FLAIR MRI.
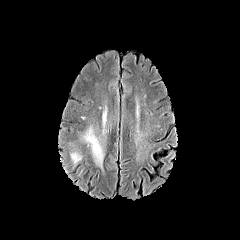
T1-weighted MRI.
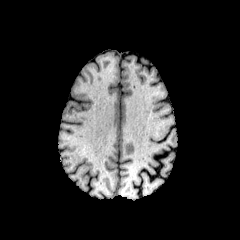
Post-contrast T1-weighted magnetic resonance.
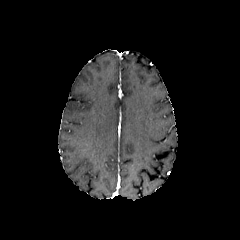
T2-weighted MRI.
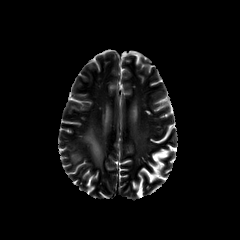
Brain.
Edema — <bbox>70, 152, 82, 164</bbox>, <bbox>83, 128, 103, 168</bbox>.